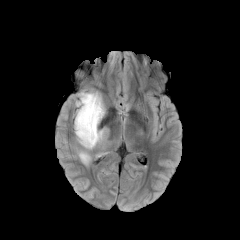
FLAIR magnetic resonance.
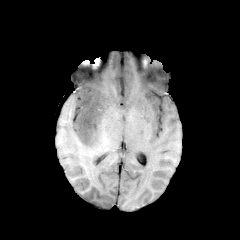
T1-weighted magnetic resonance of the same slice.
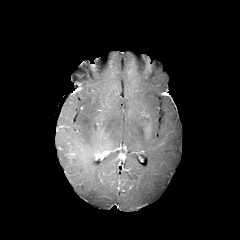
Post-contrast T1-weighted MR.
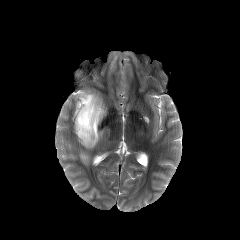
T2-weighted MRI.
Brain
Edema at (79,152,89,164), (73,89,105,148).